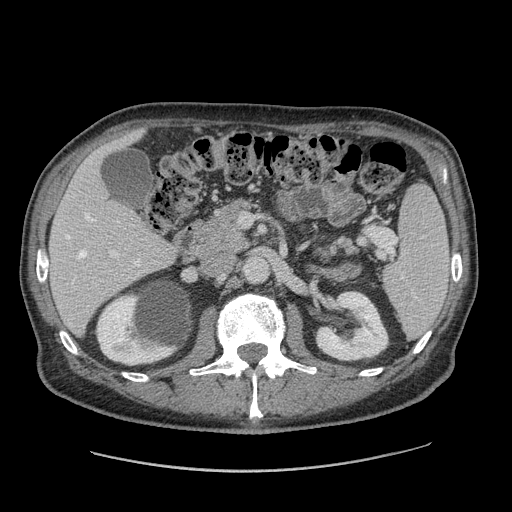 CT image. Image size 512x512. pancreas: (left=207, top=200, right=250, bottom=254), (left=328, top=238, right=356, bottom=254)